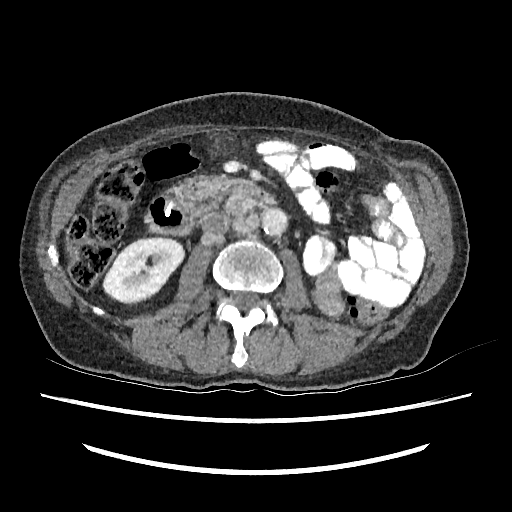

512x512 px, Computed tomography

The kidney is at rect(104, 238, 183, 301).